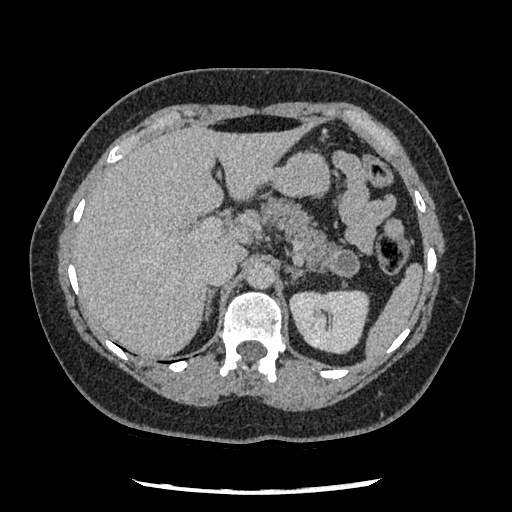 CT, Abdomen
Pancreatic tumor — box(330, 250, 359, 276).
Pancreas — box(262, 198, 343, 271).